Image width 400 mm. Liver. Computed tomography.
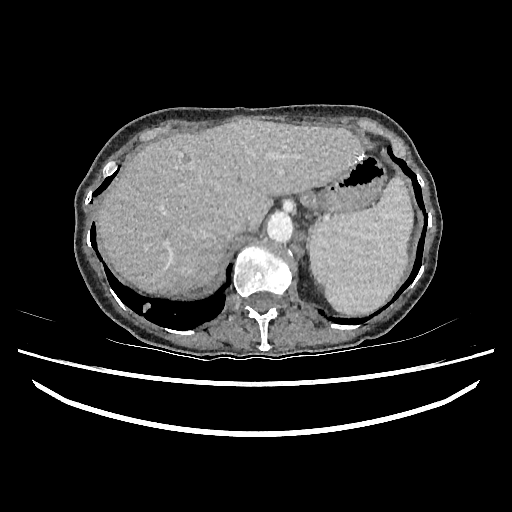 Segmented structures:
- liver: 100, 120, 362, 292